Hippocampus | MRI

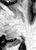
posterior hippocampus: 14 39 22 43